FLAIR MR.
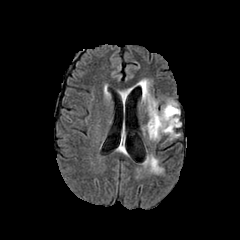
T1-weighted magnetic resonance.
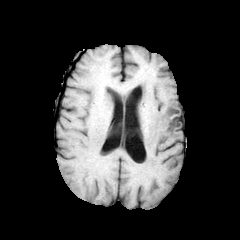
Post-contrast T1-weighted MR image.
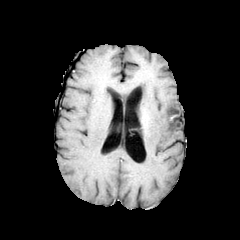
T2-weighted MR image.
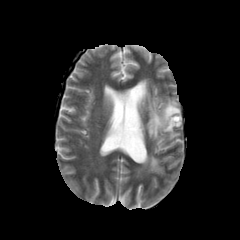
240x240
Non-enhancing tumor core — box=[166, 106, 176, 113]; box=[170, 116, 178, 123].
Edema — box=[144, 155, 162, 172]; box=[119, 88, 131, 104]; box=[138, 79, 181, 140].